Brain; Slice 88/155
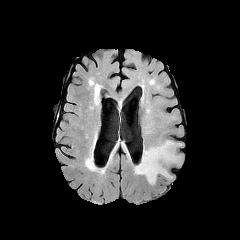
FLAIR magnetic resonance.
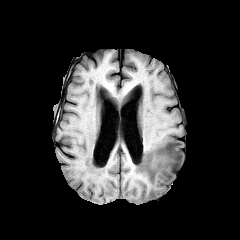
T1-weighted MRI.
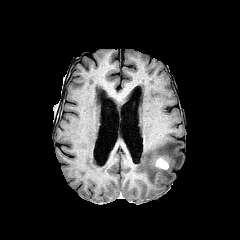
Same slice, post-contrast T1-weighted MR image.
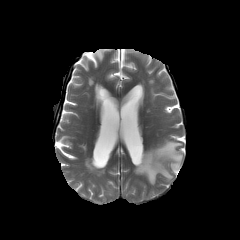
Same slice, T2-weighted MR image.
The enhancing tumor appears at 154, 156, 169, 170. The edema is at 134, 140, 181, 184.